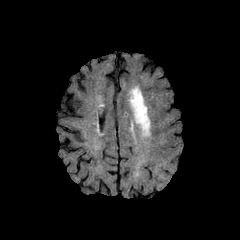
FLAIR MRI.
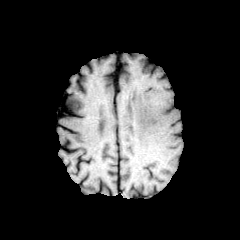
T1-weighted MRI.
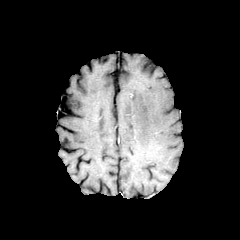
Post-contrast T1-weighted MRI.
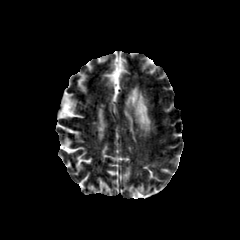
T2-weighted MR image of the same slice.
Head; Image size 240x240
<segmentation>
  <edema>l=128, t=86, r=151, b=136</edema>
</segmentation>